240x240
FLAIR MR image.
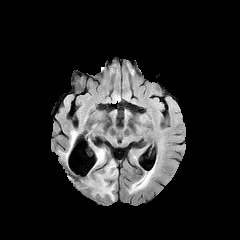
T1-weighted magnetic resonance.
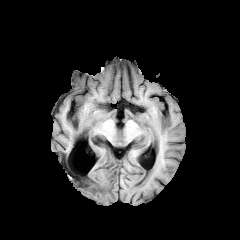
Post-contrast T1-weighted magnetic resonance.
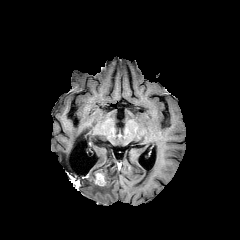
T2-weighted MR image.
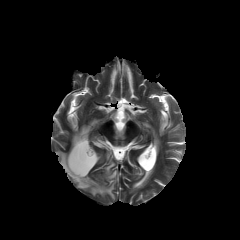
The non-enhancing tumor core appears at 94,173,102,184. 4 edema regions are located at 142,170,153,183; 58,129,79,161; 94,147,106,164; 80,160,117,199.